Abdomen, CT image, 512x512 px
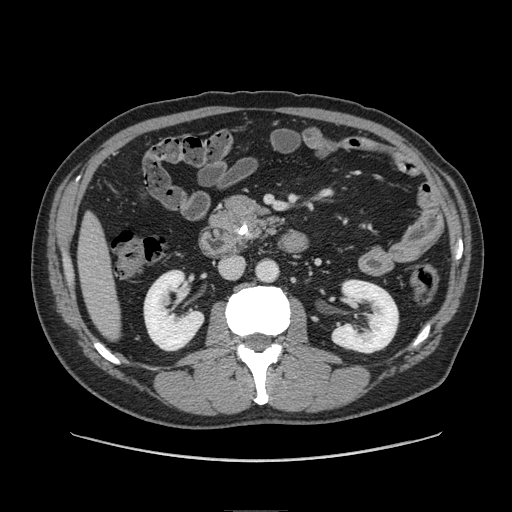 The pancreas is at rect(206, 192, 286, 251).